Slice 89 of 155 | 240x240
FLAIR MR.
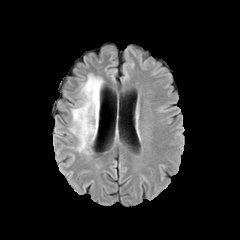
T1-weighted MRI.
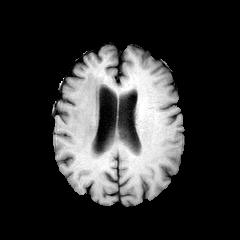
Post-contrast T1-weighted MR image.
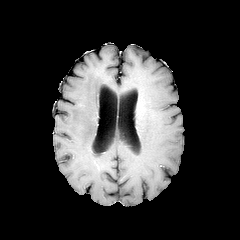
T2-weighted MRI.
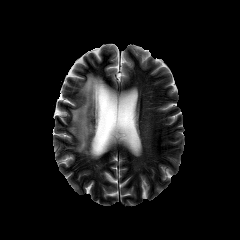
edema:
  - box=[70, 74, 103, 155]